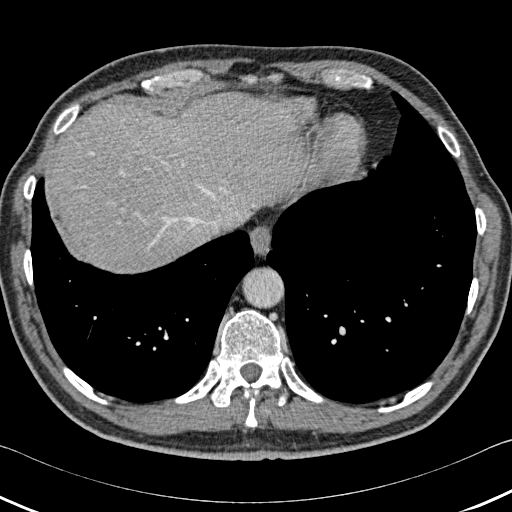

Image size 512x512, Computed tomography
{
  "lung": [
    "[x1=264, y1=91, x2=476, y2=404]",
    "[x1=30, y1=177, x2=255, y2=403]"
  ],
  "liver": [
    "[x1=45, y1=91, x2=306, y2=272]"
  ],
  "bone": [
    "[x1=63, y1=368, x2=107, y2=404]",
    "[x1=278, y1=396, x2=285, y2=405]",
    "[x1=24, y1=176, x2=35, y2=199]",
    "[x1=54, y1=105, x2=78, y2=133]",
    "[x1=438, y1=126, x2=459, y2=156]",
    "[x1=475, y1=208, x2=485, y2=234]",
    "[x1=467, y1=278, x2=478, y2=313]",
    "[x1=378, y1=382, x2=432, y2=412]",
    "[x1=23, y1=250, x2=32, y2=284]",
    "[x1=175, y1=310, x2=323, y2=407]",
    "[x1=245, y1=397, x2=257, y2=426]"
  ]
}